CT. 512x512.
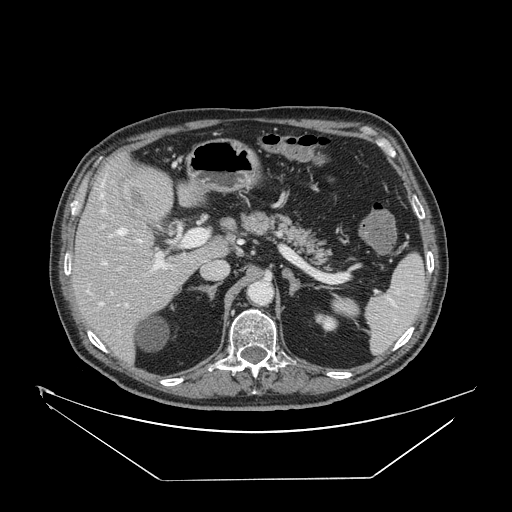 The pancreas lies within [219,208,338,273].